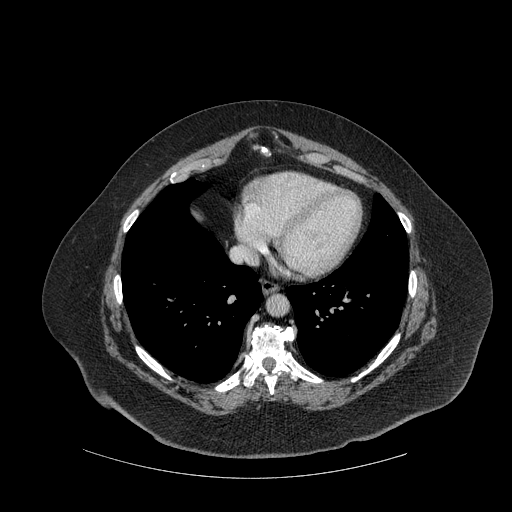 CT
Lung: bounding box region(121, 178, 262, 382); region(286, 193, 408, 376).
Bone: bounding box region(215, 371, 239, 391); region(399, 213, 411, 232); region(114, 275, 122, 303); region(351, 334, 399, 381); region(243, 325, 321, 394); region(123, 210, 137, 231); region(409, 271, 416, 296); region(136, 347, 170, 379).